512x512, Computed tomography, Field of view 350x350 mm
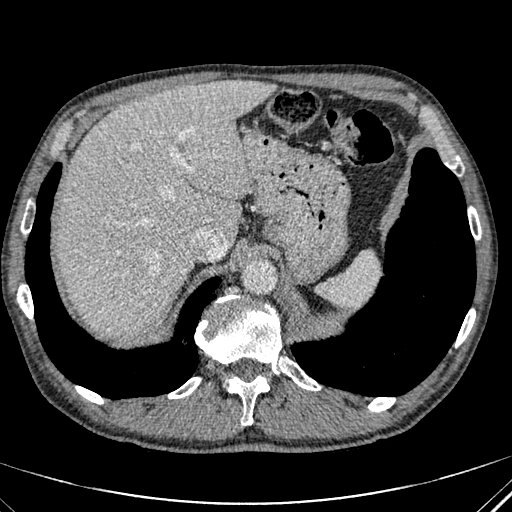

Liver = (59, 79, 277, 335).